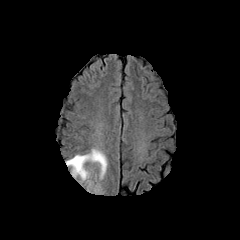
FLAIR MR.
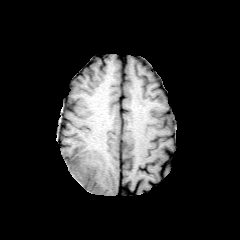
T1-weighted MR image.
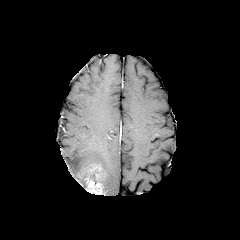
Same slice, post-contrast T1-weighted MR.
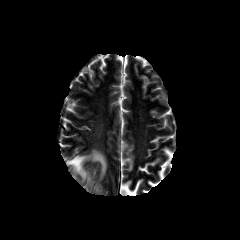
T2-weighted magnetic resonance.
Head
enhancing tumor: x1=77 y1=168 x2=103 y2=194 | edema: x1=66 y1=148 x2=107 y2=180